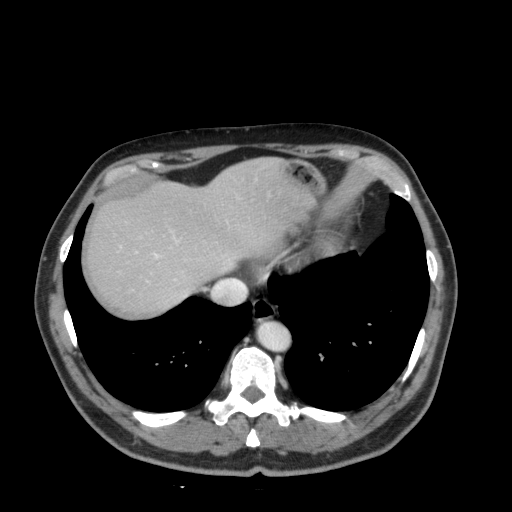
Computed tomography. Abdomen. Image size 512x512. liver:
  - 87,159,311,312